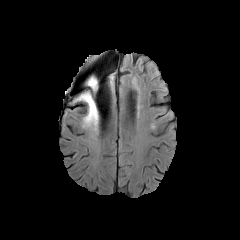
FLAIR MR.
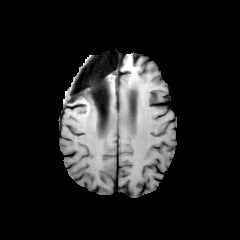
Same slice, T1-weighted MRI.
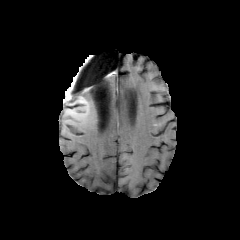
Post-contrast T1-weighted MRI.
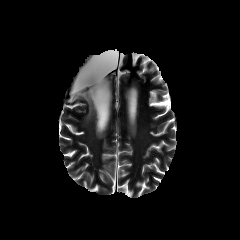
T2-weighted magnetic resonance.
Non-enhancing tumor core: bounding box 66 87 73 99, 78 92 97 109.
Edema: bounding box 84 91 93 102, 80 76 103 132.